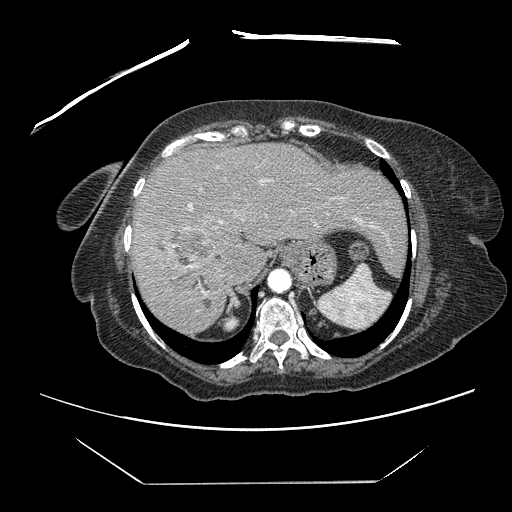

512x512 px. Abdomen. Computed tomography.

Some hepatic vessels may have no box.
Annotated regions:
• liver tumor: [172,227,214,267]
• hepatic vessel: [189,204,191,209], [354,217,362,223]